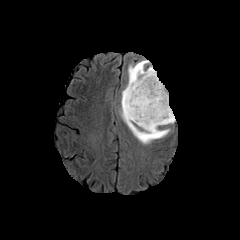
FLAIR MR.
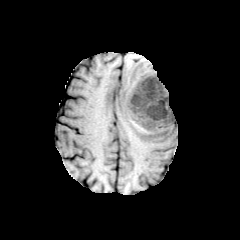
Same slice, T1-weighted MR.
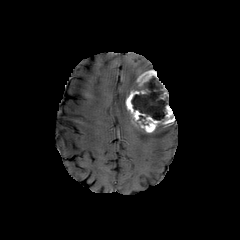
Post-contrast T1-weighted MR.
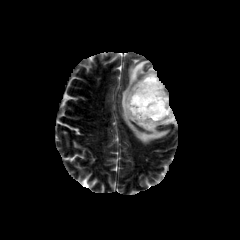
T2-weighted MR of the same slice.
240x240.
enhancing_tumor:
  - 125:89:175:133
  - 137:70:168:100
non-enhancing_tumor_core:
  - 131:76:168:120
edema:
  - 118:59:171:145